FLAIR MRI.
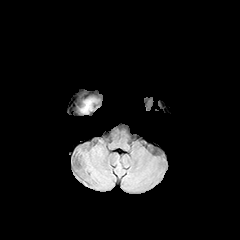
T1-weighted MR.
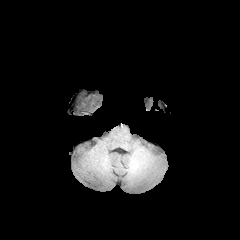
Post-contrast T1-weighted magnetic resonance.
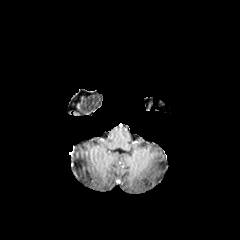
T2-weighted magnetic resonance.
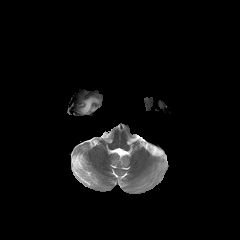
edema:
  - {"x1": 82, "y1": 100, "x2": 92, "y2": 110}